CT slice, 512x512 px
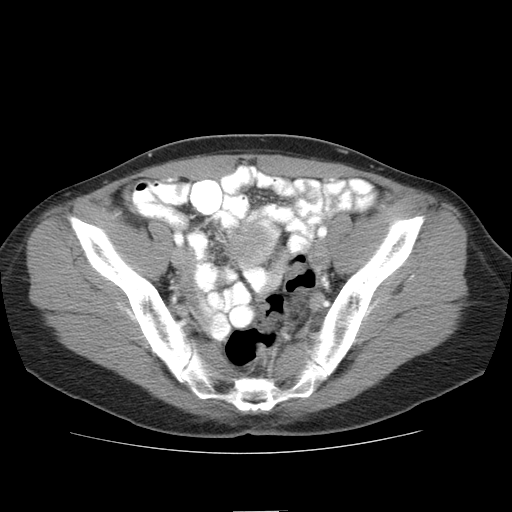
Findings:
* colon tumor: (x1=256, y1=343, x2=265, y2=356)